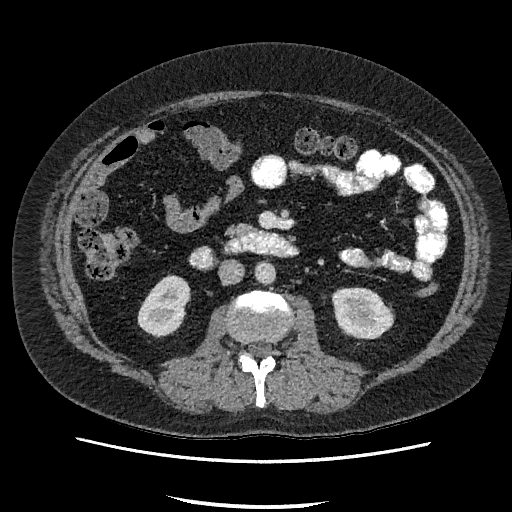
CT image. Abdomen. 2 kidney regions appear at (139, 276, 188, 334), (333, 288, 391, 338).